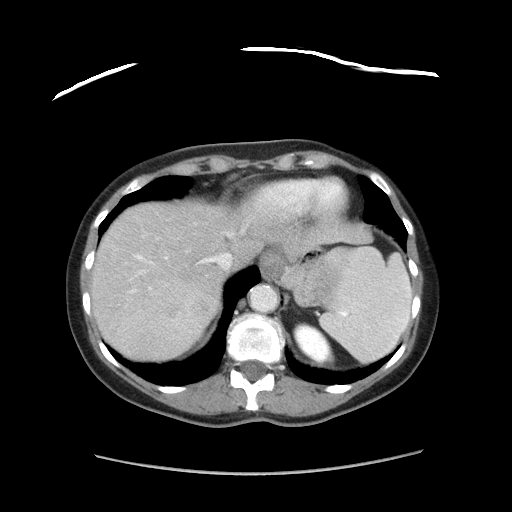 Computed tomography | Liver
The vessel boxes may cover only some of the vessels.
Liver tumor: [183,287,217,328].
Hepatic vessel: [165,256,167,258], [202,250,232,269], [149,261,151,262], [136,255,147,261], [137,270,144,274], [226,233,232,236], [130,290,134,292].